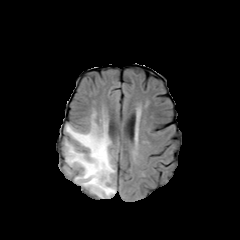
FLAIR magnetic resonance.
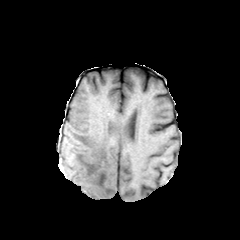
T1-weighted MR of the same slice.
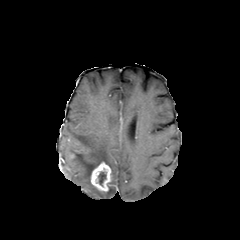
Same slice, post-contrast T1-weighted MRI.
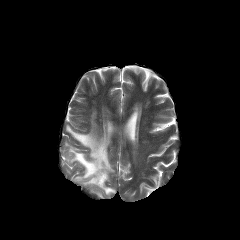
T2-weighted MR image of the same slice.
Brain.
{"edema": ["62,112,115,198"], "non-enhancing_tumor_core": ["99,172,105,183", "88,164,96,176"], "enhancing_tumor": ["90,161,111,191"]}